CT slice. Image size 512x512. Abdomen. 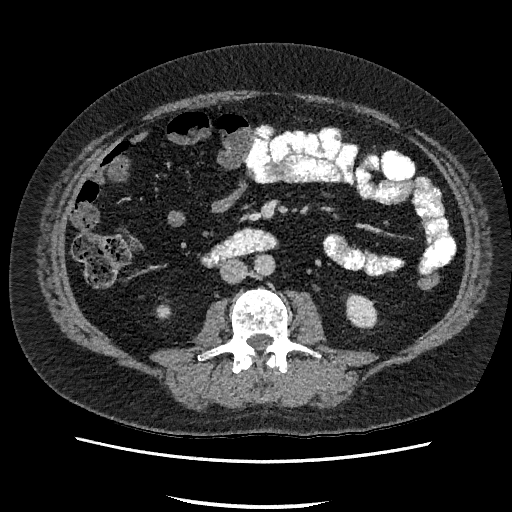
The kidney appears at x1=348, y1=297, x2=374, y2=325.